512x512; CT image; Slice index 54

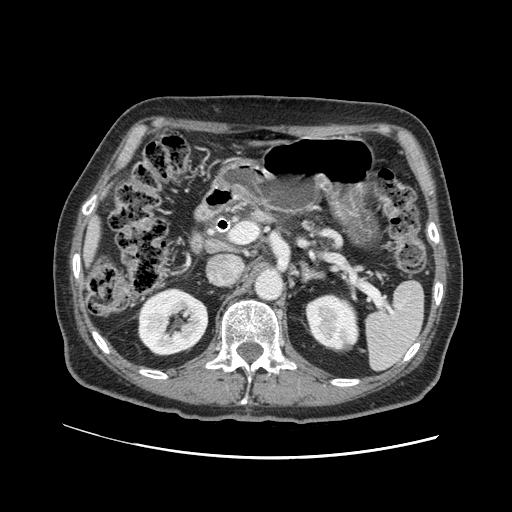

Pancreas = [199, 198, 281, 240].